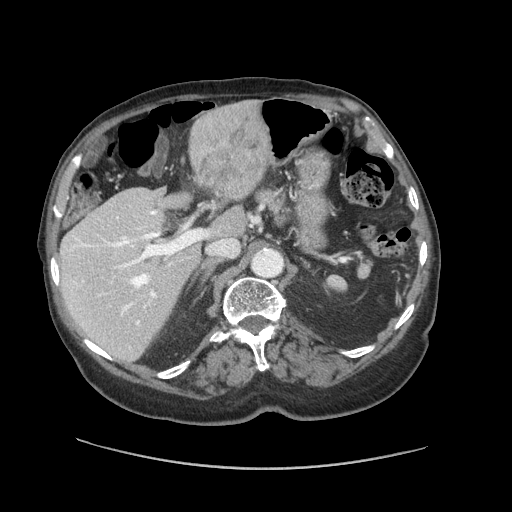
Image size 512x512; Liver; CT image
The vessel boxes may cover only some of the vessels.
<segmentation>
  <hepatic_vessel>109:243:111:244, 130:274:149:287, 119:264:129:267, 116:242:127:244, 152:211:155:213, 207:239:238:256, 133:233:156:239, 139:229:208:260</hepatic_vessel>
  <liver_tumor>198:111:262:198</liver_tumor>
</segmentation>